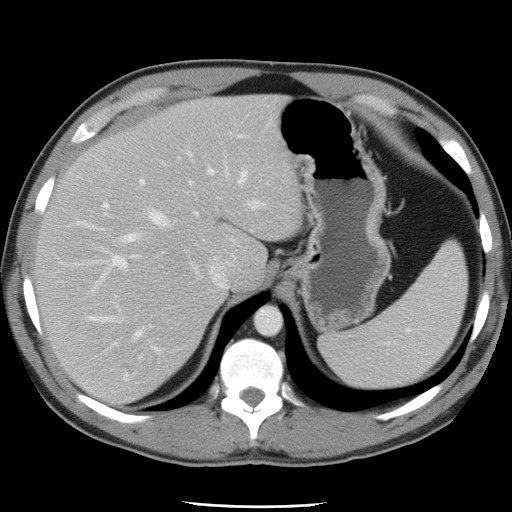
Liver; CT scan slice
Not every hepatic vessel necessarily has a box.
Findings:
- hepatic vessel (principal 15 of 17): left=133, top=328, right=142, bottom=339; left=140, top=179, right=142, bottom=183; left=102, top=201, right=108, bottom=209; left=238, top=171, right=245, bottom=185; left=147, top=208, right=170, bottom=227; left=248, top=199, right=259, bottom=209; left=85, top=315, right=118, bottom=322; left=189, top=181, right=192, bottom=184; left=120, top=232, right=141, bottom=242; left=153, top=348, right=156, bottom=350; left=92, top=255, right=127, bottom=291; left=209, top=255, right=235, bottom=288; left=208, top=169, right=212, bottom=174; left=193, top=211, right=198, bottom=216; left=75, top=220, right=97, bottom=228